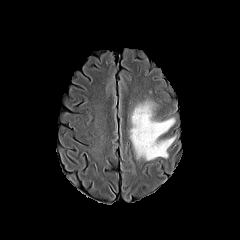
FLAIR MRI.
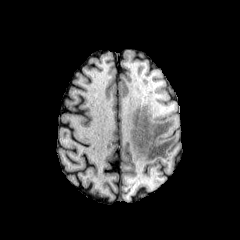
T1-weighted MR image of the same slice.
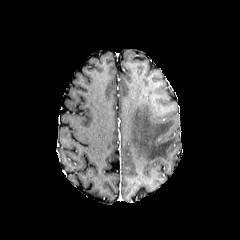
Same slice, post-contrast T1-weighted magnetic resonance.
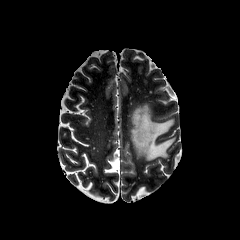
Same slice, T2-weighted magnetic resonance.
Brain
Edema = [x1=130, y1=103, x2=175, y2=161].